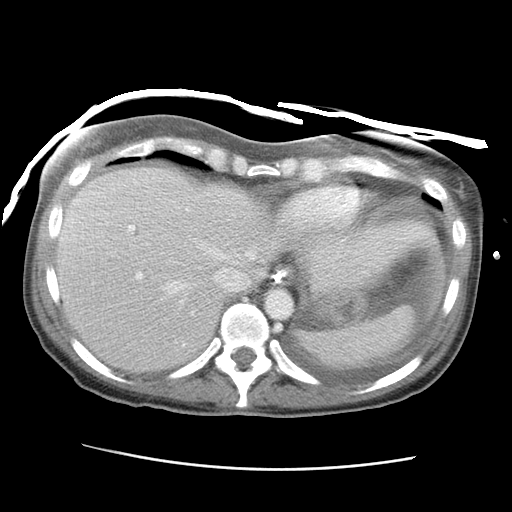
CT scan slice

Liver at <box>55,166,433,371</box>.